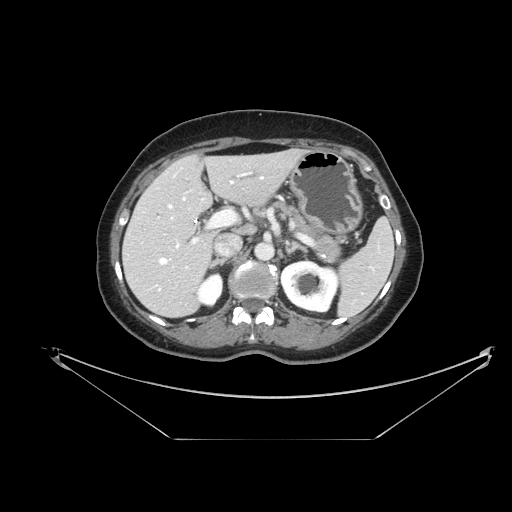
CT

Pancreas = bbox=[275, 202, 342, 262].